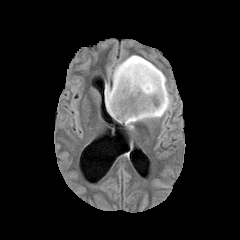
FLAIR magnetic resonance.
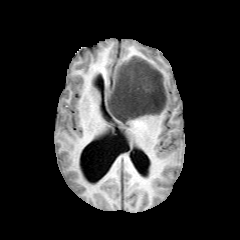
T1-weighted magnetic resonance.
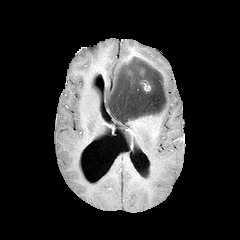
Post-contrast T1-weighted magnetic resonance.
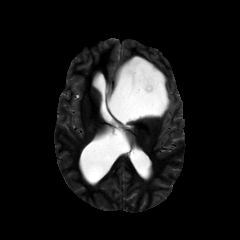
T2-weighted MR.
Head
non-enhancing_tumor_core:
  - l=107, t=57, r=167, b=123
edema:
  - l=104, t=53, r=172, b=130
enhancing_tumor:
  - l=141, t=80, r=150, b=91